Image size 240x240; Brain; Field of view 240 mm wide, 1.00 mm slice spacing
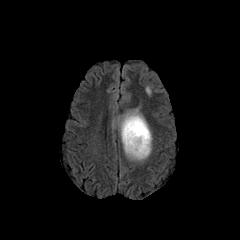
FLAIR MR image.
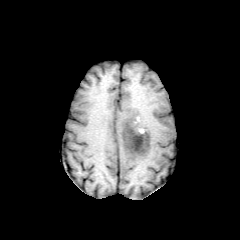
T1-weighted MRI.
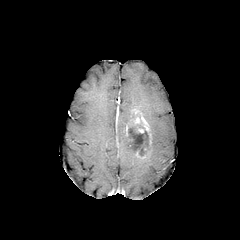
Post-contrast T1-weighted MR image.
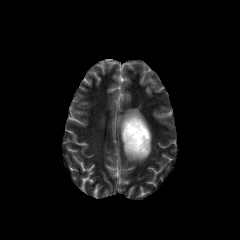
T2-weighted MRI.
The non-enhancing tumor core is located at (123,126,151,155). The enhancing tumor lies within (123,110,151,144). The edema appears at (112,106,152,162).